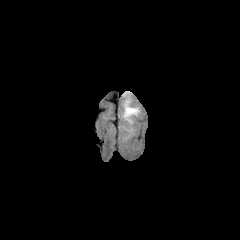
FLAIR MR.
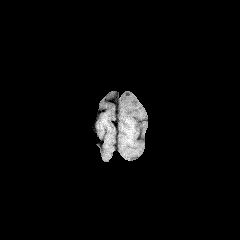
T1-weighted MR.
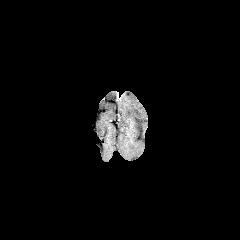
Post-contrast T1-weighted MR.
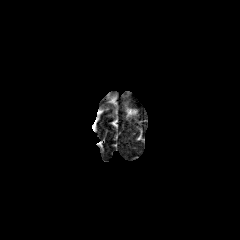
Same slice, T2-weighted MR image.
Edema: rect(120, 91, 140, 121).